FLAIR MRI.
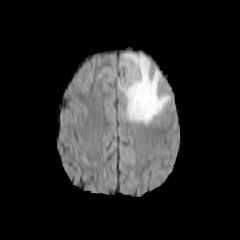
T1-weighted MR image.
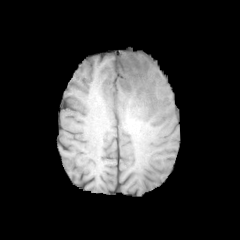
Post-contrast T1-weighted magnetic resonance.
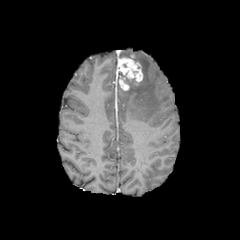
T2-weighted magnetic resonance.
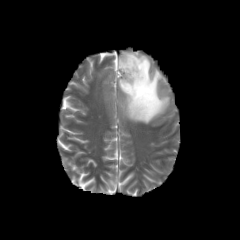
Brain.
Enhancing tumor — 116:55:143:90.
Edema — 124:54:170:125.